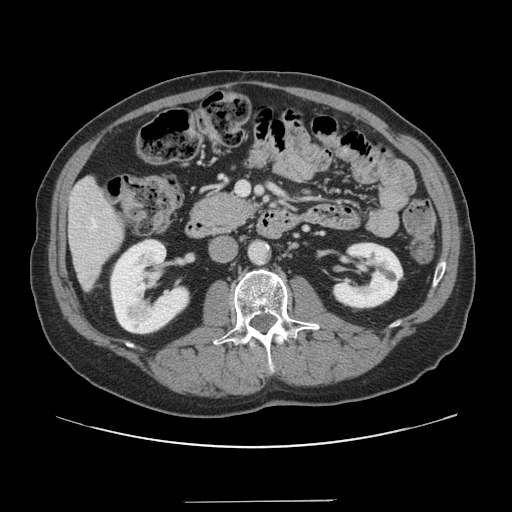 CT. 512x512. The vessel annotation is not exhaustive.
2 hepatic vessel regions appear at {"x1": 237, "y1": 182, "x2": 248, "y2": 194}, {"x1": 93, "y1": 220, "x2": 96, "y2": 227}.